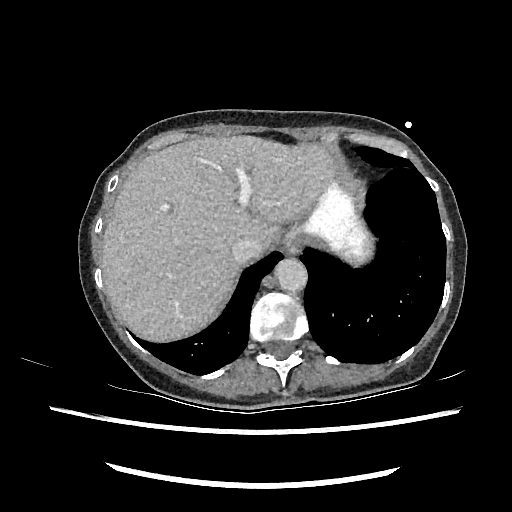

CT image.

{
  "liver": [
    "103 136 333 339"
  ]
}